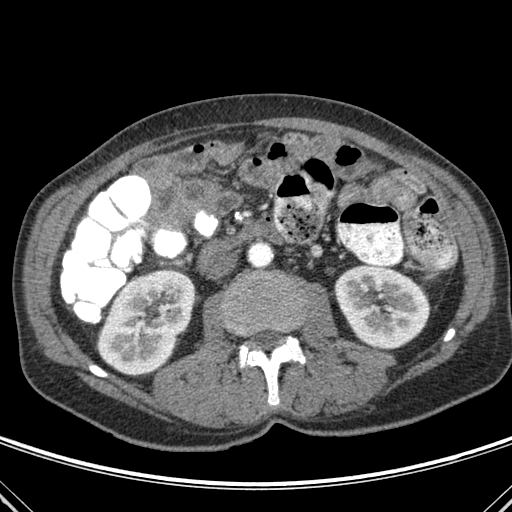 CT image, Abdomen
<segmentation>
  <kidney><bbox>98, 274, 193, 374</bbox>, <bbox>336, 266, 428, 347</bbox></kidney>
  <bone><bbox>224, 272, 301, 334</bbox>, <bbox>235, 212, 243, 220</bbox>, <bbox>444, 329, 454, 340</bbox>, <bbox>89, 365, 106, 376</bbox>, <bbox>239, 336, 305, 405</bbox></bone>
</segmentation>